Brain
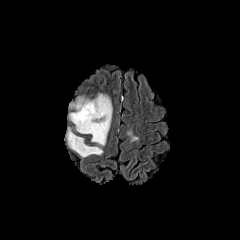
FLAIR magnetic resonance.
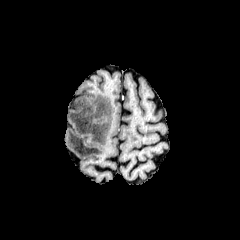
T1-weighted magnetic resonance.
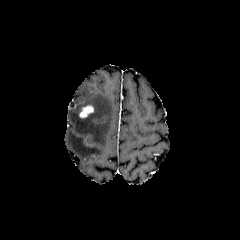
Same slice, post-contrast T1-weighted MRI.
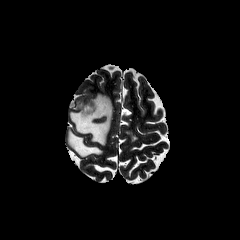
T2-weighted MR.
edema:
  - (66, 93, 112, 157)
enhancing_tumor:
  - (79, 105, 93, 119)